Brain | Image width 240 mm | Slice 87/155
FLAIR MR.
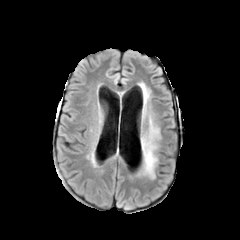
T1-weighted magnetic resonance.
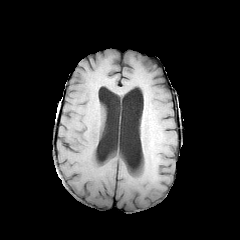
Post-contrast T1-weighted MR image.
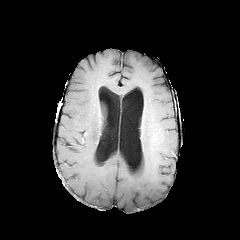
T2-weighted MR image.
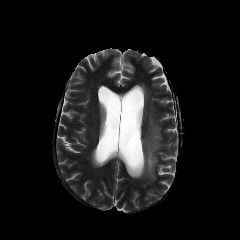
Findings:
* edema: x1=139, y1=82, x2=150, y2=135; x1=135, y1=115, x2=159, y2=178